Slice index 276, Abdomen, CT

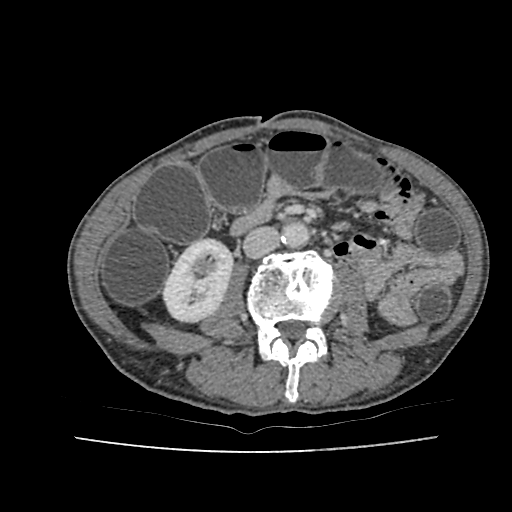
Annotated regions:
• kidney: {"x1": 164, "y1": 240, "x2": 232, "y2": 320}